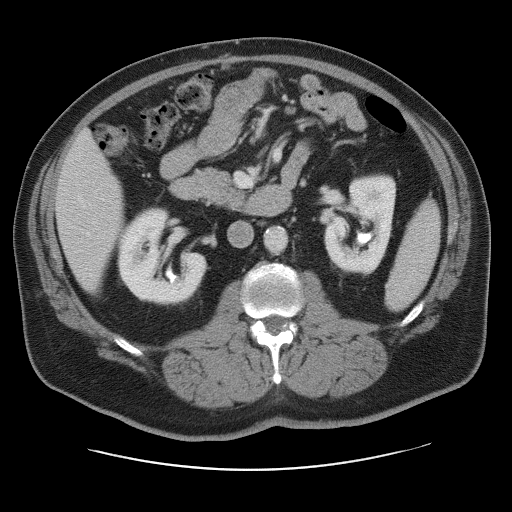

CT slice, Liver

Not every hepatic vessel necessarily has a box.
3 hepatic vessel regions are located at bbox=[86, 232, 88, 233]; bbox=[78, 196, 80, 199]; bbox=[236, 173, 251, 186].